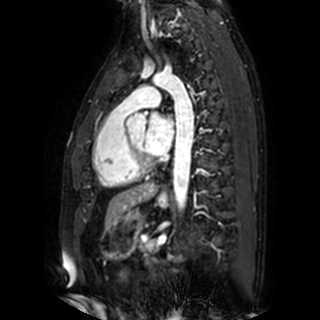
MRI slice

Left atrium at (left=145, top=113, right=173, bottom=154).